240x240; Image width 240 mm
FLAIR MRI.
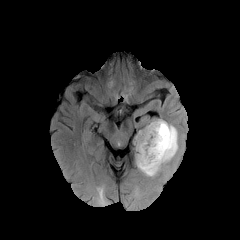
T1-weighted MR.
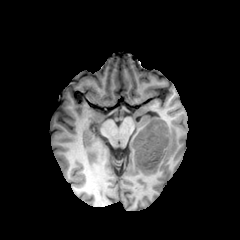
Post-contrast T1-weighted magnetic resonance.
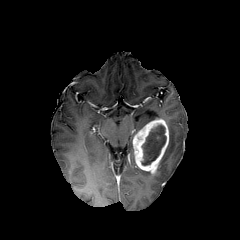
T2-weighted MR image.
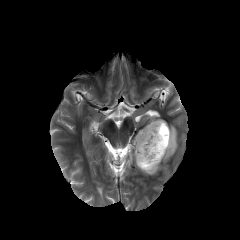
edema: [137,122,178,176] | non-enhancing tumor core: [142,124,165,165] | enhancing tumor: [133,119,169,173]